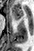 Hippocampus. MR. 34x51. anterior hippocampus: 10, 7, 23, 20